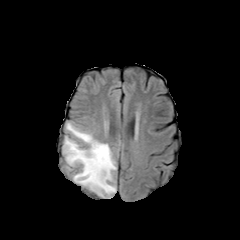
FLAIR MR image.
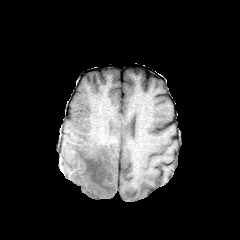
Same slice, T1-weighted MR image.
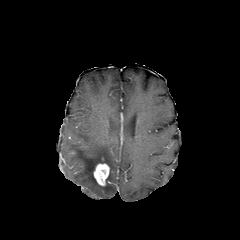
Post-contrast T1-weighted magnetic resonance of the same slice.
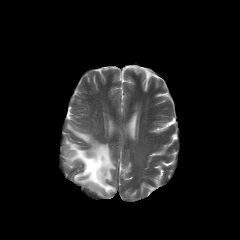
Same slice, T2-weighted MR.
Brain.
2 non-enhancing tumor core regions are located at box=[100, 173, 112, 190]; box=[81, 152, 110, 185]. The edema appears at box=[63, 122, 116, 198]. The enhancing tumor appears at box=[93, 163, 109, 185].